Slice 115 of 155. 240x240. Head.
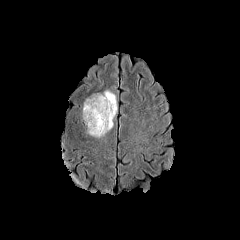
FLAIR MR.
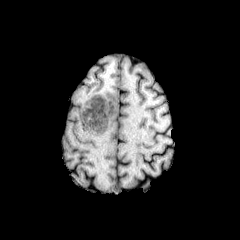
T1-weighted magnetic resonance.
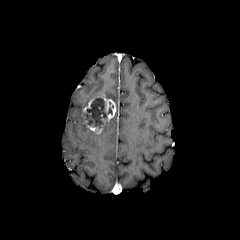
Same slice, post-contrast T1-weighted MR image.
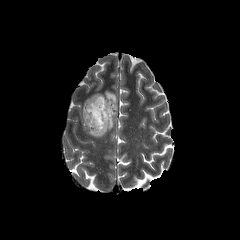
T2-weighted MR of the same slice.
3 enhancing tumor regions appear at (83,98,94,112), (95,95,115,121), (87,125,102,133). The non-enhancing tumor core is located at (83,94,112,129). 2 edema regions are located at (87,118,113,137), (97,90,117,111).